FLAIR MRI.
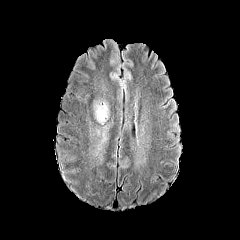
T1-weighted MR image.
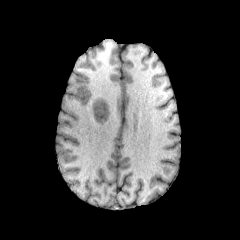
Post-contrast T1-weighted MRI.
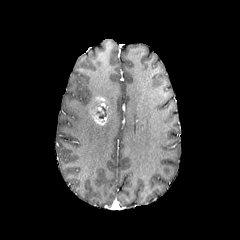
T2-weighted MR.
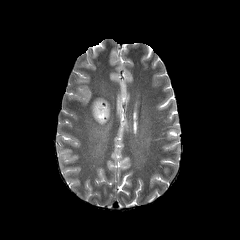
Image size 240x240
non-enhancing_tumor_core:
  - 91 102 109 119
enhancing_tumor:
  - 90 106 109 125
  - 95 97 107 110